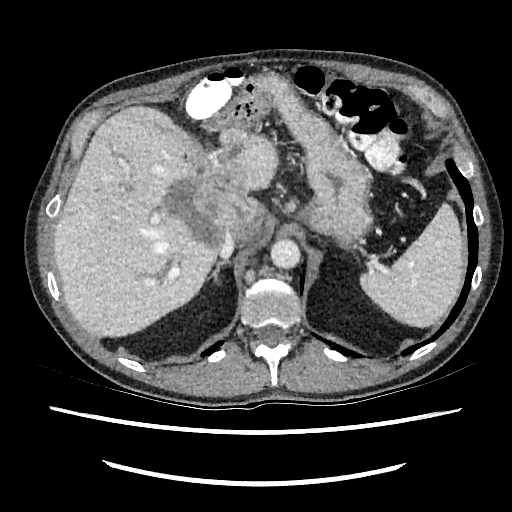 Computed tomography | Liver

<segmentation>
  <hepatic_lesion>162, 145, 263, 246</hepatic_lesion>
  <liver>246, 210, 265, 241; 53, 107, 277, 336</liver>
</segmentation>